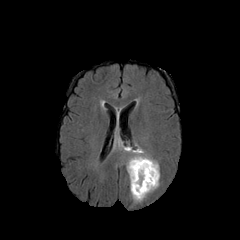
FLAIR MR.
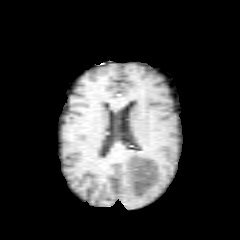
T1-weighted MRI.
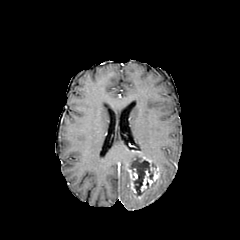
Post-contrast T1-weighted magnetic resonance.
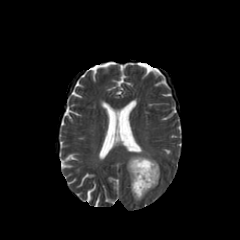
T2-weighted MRI.
The edema is at region(115, 132, 160, 202). The non-enhancing tumor core is at region(128, 159, 152, 195). 2 enhancing tumor regions are bounded by region(140, 157, 158, 191); region(128, 168, 137, 193).